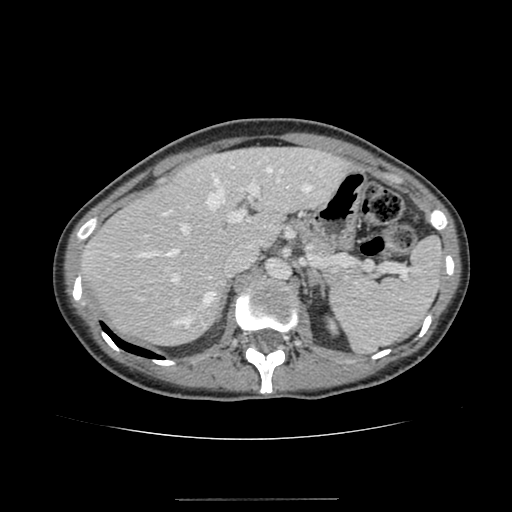

CT slice
Liver at [x1=83, y1=147, x2=354, y2=345].